CT slice. 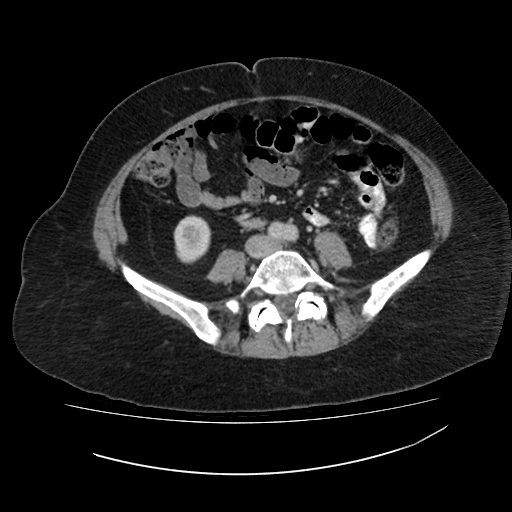 Kidney at left=174, top=216, right=210, bottom=262.